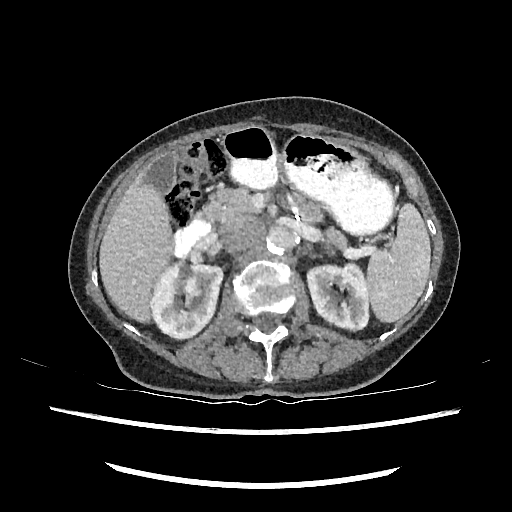 CT, Image size 512x512

<segmentation>
  <kidney>l=307, t=265, r=368, b=328; l=151, t=265, r=222, b=337</kidney>
  <liver>l=100, t=173, r=174, b=320</liver>
</segmentation>